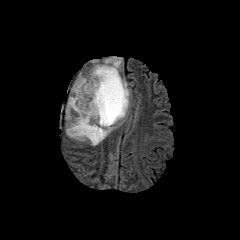
FLAIR magnetic resonance.
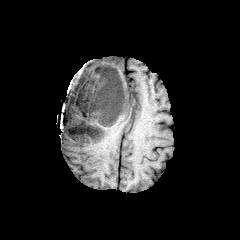
Same slice, T1-weighted magnetic resonance.
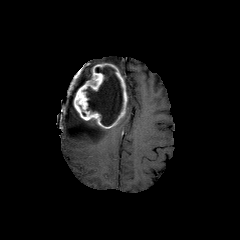
Post-contrast T1-weighted MR image of the same slice.
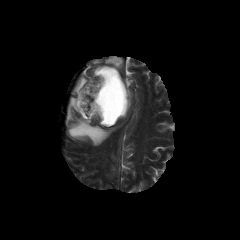
T2-weighted MR image of the same slice.
Head
Non-enhancing tumor core at box(86, 67, 123, 126).
Edema at box(65, 59, 115, 146); box(102, 56, 123, 71); box(119, 77, 133, 120).
Enhancing tumor at box(73, 62, 128, 128).